FLAIR MRI.
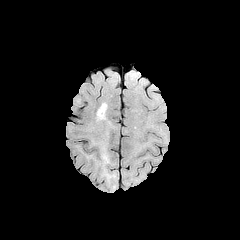
T1-weighted MRI.
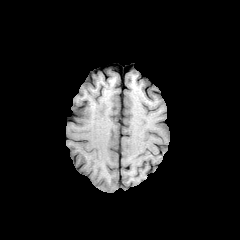
Post-contrast T1-weighted MRI.
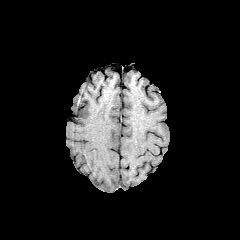
T2-weighted MRI.
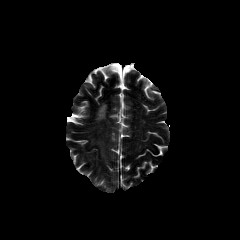
Annotated regions:
• edema: left=98, top=104, right=105, bottom=119